Slice 64/120, MRI

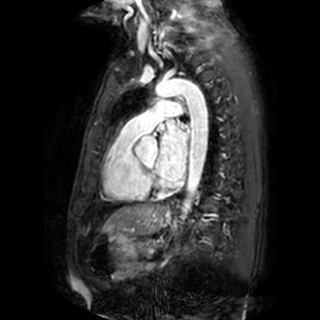 Annotated regions:
• left atrium: l=156, t=119, r=187, b=181